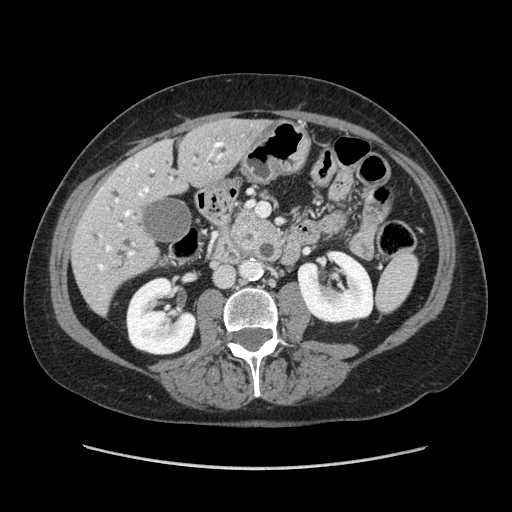

CT scan slice.
Annotated regions:
- pancreas: x1=229, y1=205, x2=270, y2=256